Slice index 40, Image width 240 mm
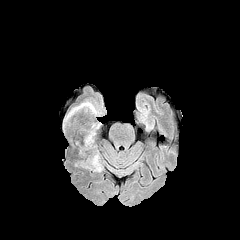
FLAIR MRI.
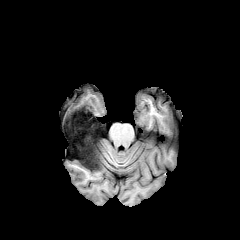
T1-weighted magnetic resonance.
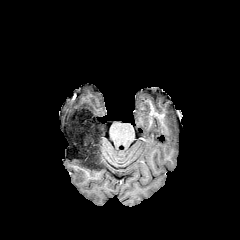
Post-contrast T1-weighted MRI.
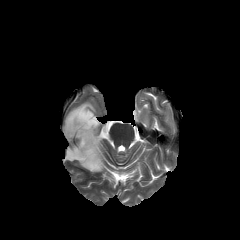
T2-weighted MR image of the same slice.
Findings:
- edema: left=90, top=164, right=103, bottom=171; left=64, top=101, right=96, bottom=125; left=67, top=127, right=78, bottom=135
- non-enhancing tumor core: left=66, top=106, right=101, bottom=169